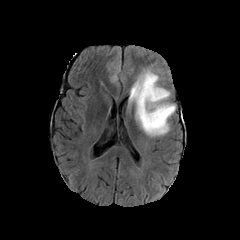
FLAIR MR image.
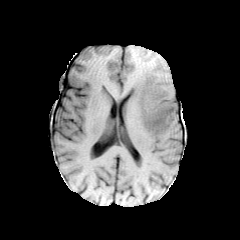
T1-weighted MR.
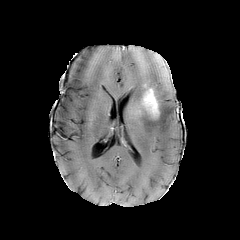
Post-contrast T1-weighted magnetic resonance.
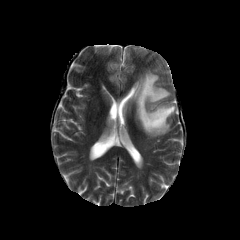
T2-weighted MR image.
Annotated regions:
• enhancing tumor: <bbox>143, 84, 160, 120</bbox>
• edema: <bbox>128, 65, 176, 136</bbox>